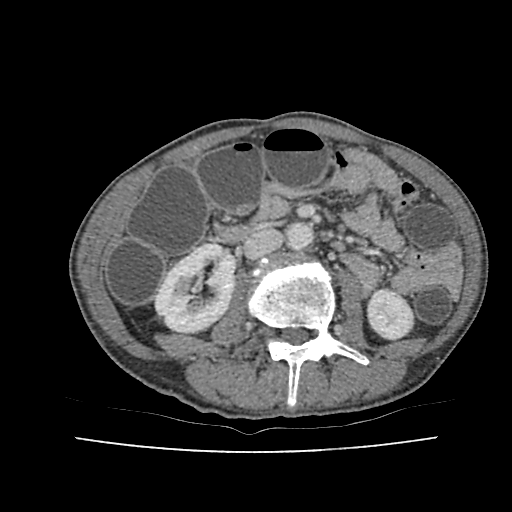

512x512; CT scan slice

kidney: 368, 290, 412, 338; 156, 244, 234, 331